Image size 512x512; Field of view 330x330 mm; Computed tomography

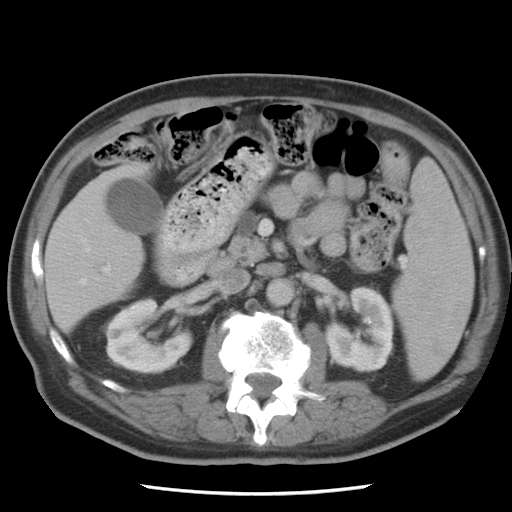
The pancreas is bounded by 226 210 269 269.